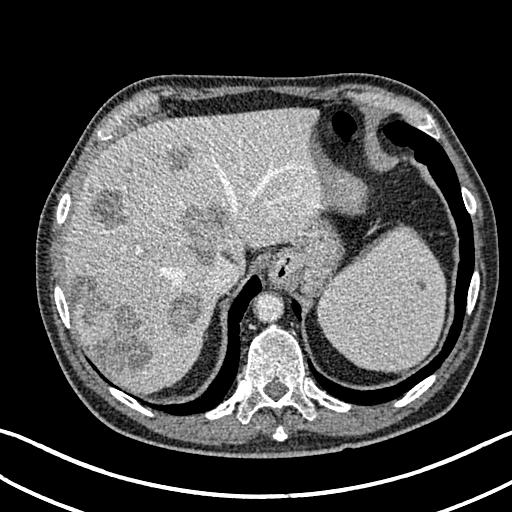
CT slice
The liver appears at [64, 108, 320, 390]. 8 hepatic lesion regions are located at [181, 206, 234, 265], [167, 148, 194, 173], [88, 182, 96, 192], [167, 291, 202, 334], [68, 276, 107, 326], [92, 305, 150, 371], [90, 190, 127, 231], [120, 165, 133, 184].